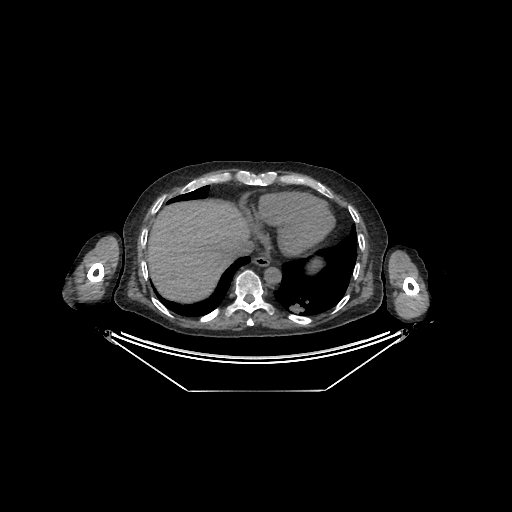
CT.

Segmented structures:
- liver: [x1=146, y1=199, x2=247, y2=302]